Field of view 400 mm wide, 0.70 mm slice spacing; CT image

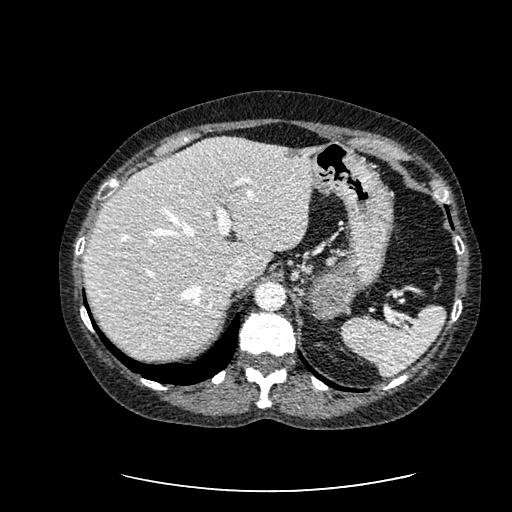

Annotated regions:
- liver lesion: (x1=283, y1=149, x2=302, y2=158)
- liver: (x1=83, y1=137, x2=321, y2=357)